Slice 505/751, CT image 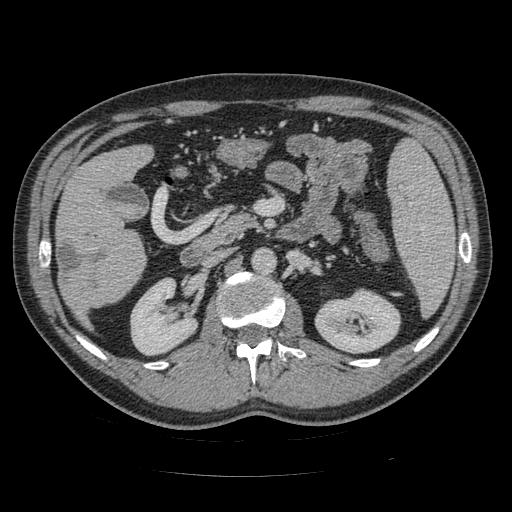 pancreas: bbox=[213, 213, 255, 239]